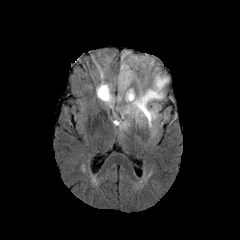
FLAIR MR.
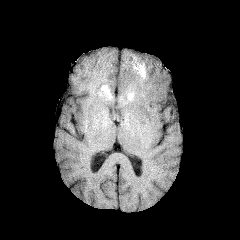
T1-weighted MR image of the same slice.
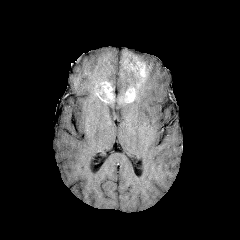
Post-contrast T1-weighted MR.
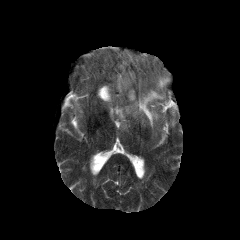
T2-weighted magnetic resonance.
3 edema regions are located at <box>122,74,169,132</box>, <box>119,120,127,129</box>, <box>111,52,141,101</box>. 2 enhancing tumor regions are bounded by <box>125,87,136,102</box>, <box>100,84,114,102</box>.